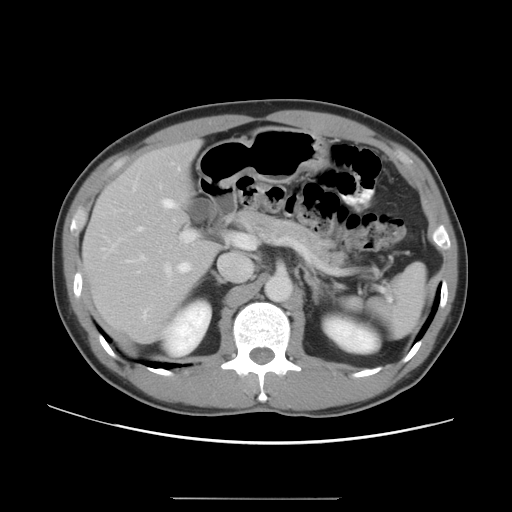 CT | Liver

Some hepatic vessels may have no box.
{"hepatic_vessel": ["region(177, 262, 191, 272)", "region(103, 248, 105, 250)", "region(178, 167, 180, 169)", "region(111, 242, 118, 248)", "region(143, 310, 147, 318)", "region(141, 255, 145, 259)", "region(139, 227, 142, 230)", "region(162, 199, 177, 208)", "region(165, 263, 173, 275)", "region(133, 179, 137, 190)", "region(182, 240, 188, 242)"]}